Slice index 49.
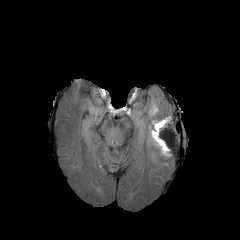
FLAIR magnetic resonance.
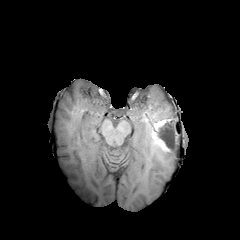
T1-weighted magnetic resonance of the same slice.
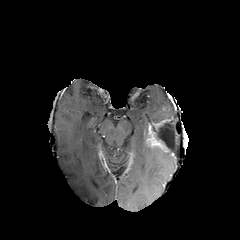
Same slice, post-contrast T1-weighted magnetic resonance.
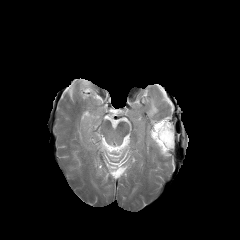
T2-weighted MR image.
edema: x1=151 y1=144 x2=171 y2=157, x1=139 y1=128 x2=147 y2=136, x1=148 y1=100 x2=173 y2=130 | enhancing tumor: x1=148 y1=125 x2=167 y2=151 | non-enhancing tumor core: x1=152 y1=122 x2=172 y2=148